Abdomen; CT scan slice; Field of view 391 mm wide, 0.80 mm slice spacing
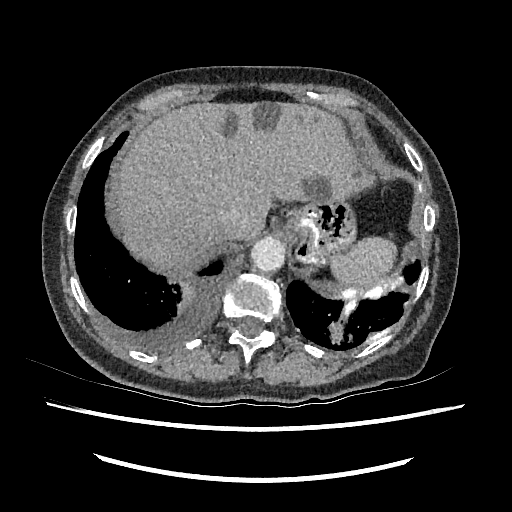

3 focal liver lesion regions are bounded by bbox=[253, 103, 280, 128]; bbox=[303, 176, 331, 200]; bbox=[222, 110, 236, 136]. The liver is located at bbox=[118, 104, 353, 268].